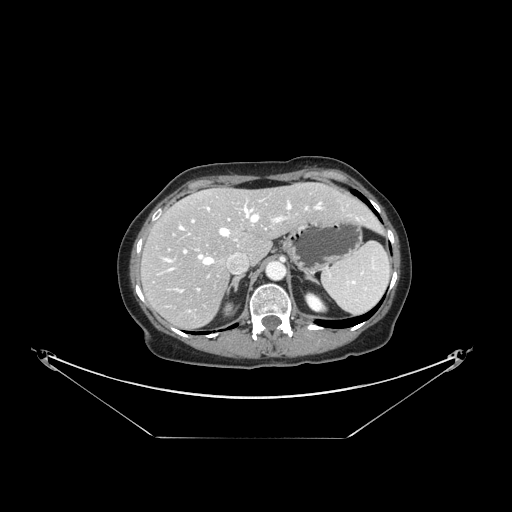 Liver | CT image
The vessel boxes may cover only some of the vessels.
<segmentation>
  <hepatic_vessel>box=[275, 218, 280, 220]; box=[245, 209, 257, 221]; box=[220, 228, 228, 235]; box=[288, 205, 290, 207]</hepatic_vessel>
</segmentation>